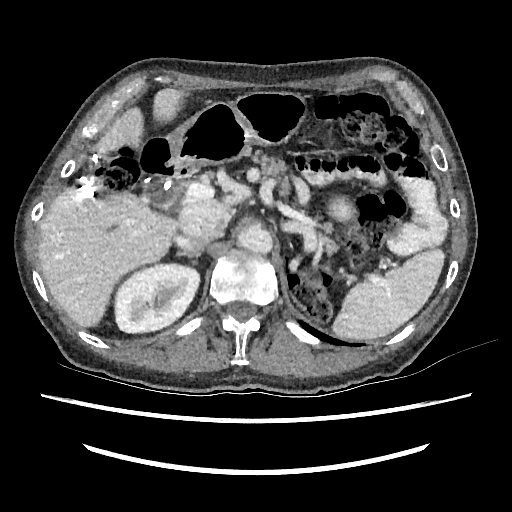 Computed tomography. Abdomen. Annotated regions:
- liver: region(40, 190, 178, 325); region(95, 108, 143, 152); region(155, 90, 182, 119)
- kidney: region(115, 264, 199, 332)